Slice index 81 | 240x240 | Field of view 240x240 mm
FLAIR magnetic resonance.
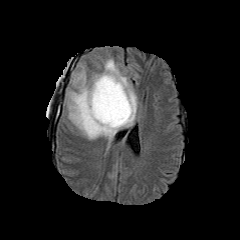
T1-weighted MR.
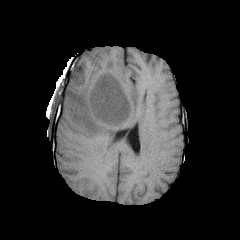
Post-contrast T1-weighted MRI.
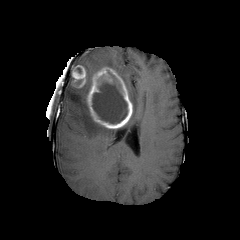
T2-weighted magnetic resonance.
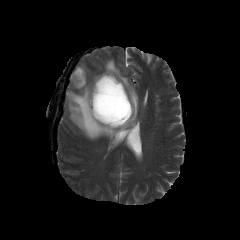
enhancing_tumor:
  - <bbox>86, 67, 132, 128</bbox>
  - <bbox>71, 65, 87, 87</bbox>
non-enhancing_tumor_core:
  - <bbox>92, 82, 127, 123</bbox>
edema:
  - <bbox>65, 58, 137, 150</bbox>